Liver; 512x512; CT scan slice

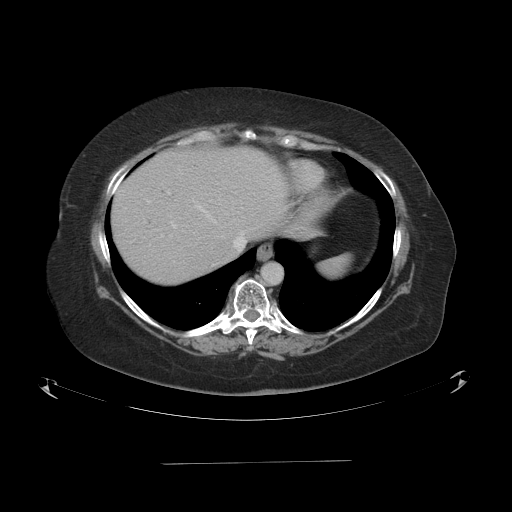
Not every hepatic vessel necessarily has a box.
Annotated regions:
* hepatic vessel: bbox(233, 231, 244, 251); bbox(214, 263, 216, 264); bbox(193, 199, 216, 223)